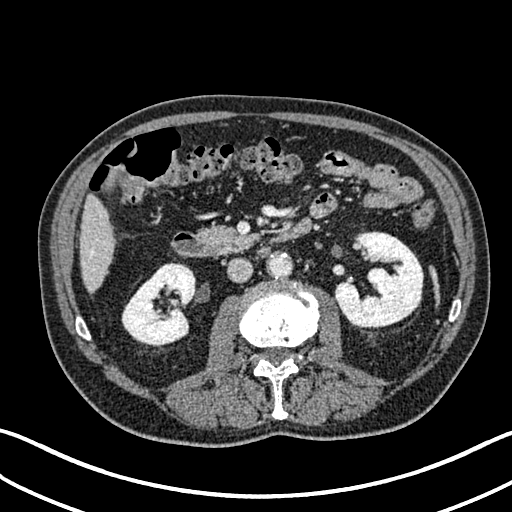 CT image.

Kidney — 122, 264, 194, 344; 335, 232, 422, 326.
Liver — 79, 196, 115, 291.